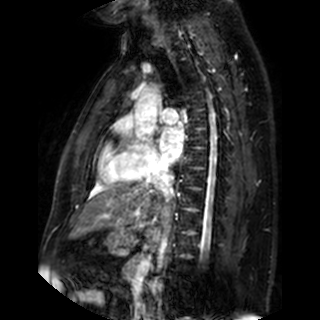 MR
<segmentation>
  <left_atrium><box>159,127,183,163</box></left_atrium>
</segmentation>